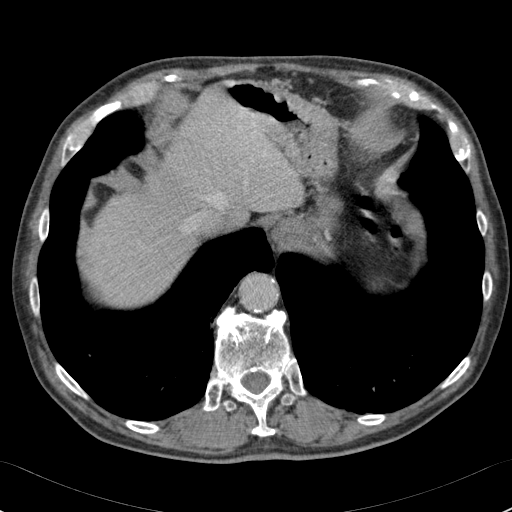
CT slice.

- liver: x1=93, y1=90, x2=299, y2=303